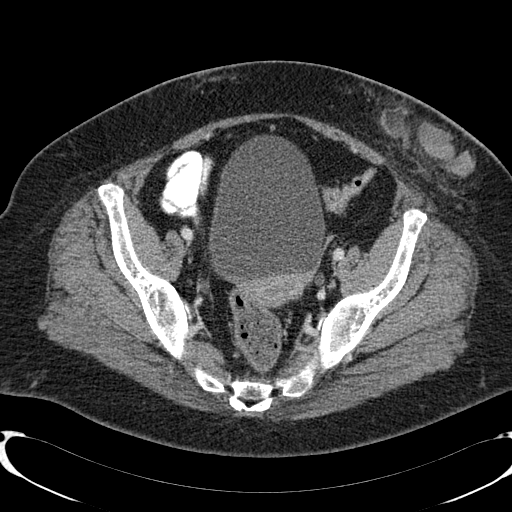 Image size 512x512 | Computed tomography
The urinary bladder is located at {"x1": 209, "y1": 135, "x2": 324, "y2": 282}.